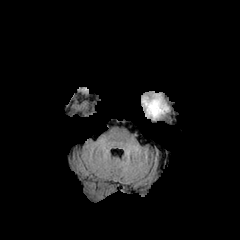
FLAIR magnetic resonance.
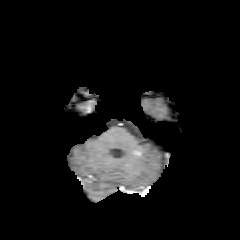
T1-weighted MRI of the same slice.
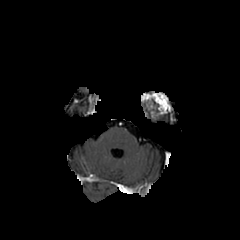
Post-contrast T1-weighted MRI of the same slice.
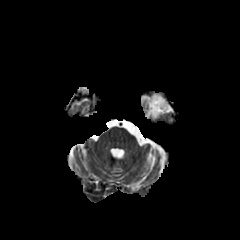
T2-weighted MR.
Head.
<segmentation>
  <enhancing_tumor>(142, 93, 170, 116)</enhancing_tumor>
  <non-enhancing_tumor_core>(146, 100, 159, 116)</non-enhancing_tumor_core>
</segmentation>